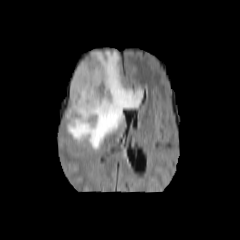
FLAIR MRI.
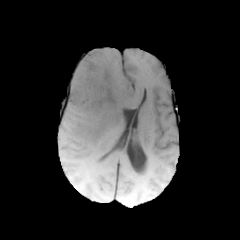
T1-weighted MR.
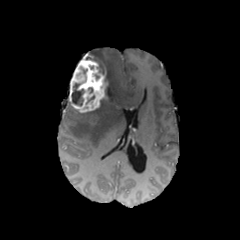
Post-contrast T1-weighted MRI.
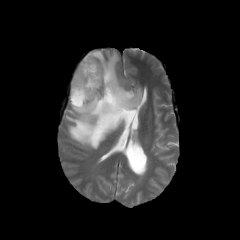
T2-weighted MR image.
3 non-enhancing tumor core regions are bounded by l=93, t=57, r=105, b=74; l=104, t=76, r=109, b=98; l=71, t=84, r=83, b=106. The edema lies within l=66, t=50, r=142, b=149. The enhancing tumor is located at l=68, t=53, r=108, b=113.